Abdomen, Computed tomography 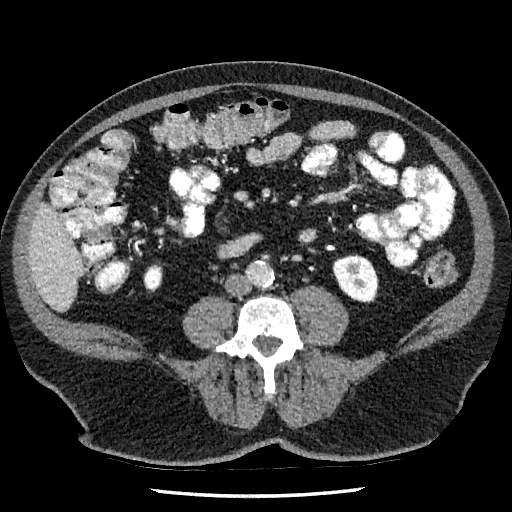

Annotated regions:
- kidney: left=334, top=256, right=376, bottom=301; left=145, top=268, right=160, bottom=288
- liver: left=29, top=203, right=82, bottom=311